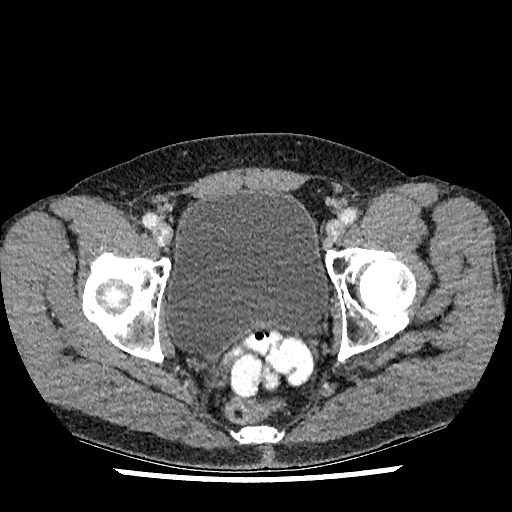
Pelvis; CT slice

Urinary bladder = <bbox>165, 190, 328, 355</bbox>.